CT image, Image width 400 mm, Abdomen 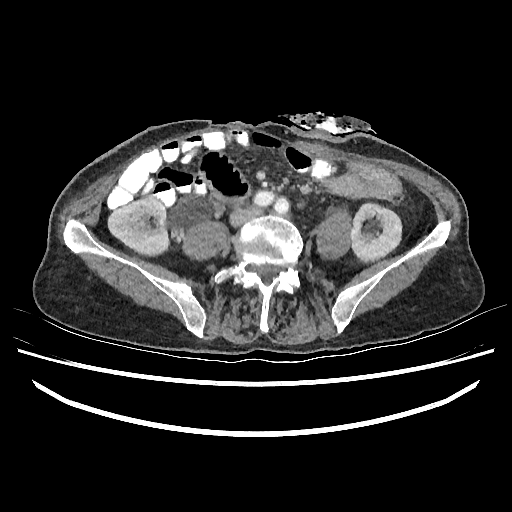
* kidney: 361,276,378,288; 108,194,168,253; 351,204,401,260